512x512. CT slice. Slice 71 of 816. 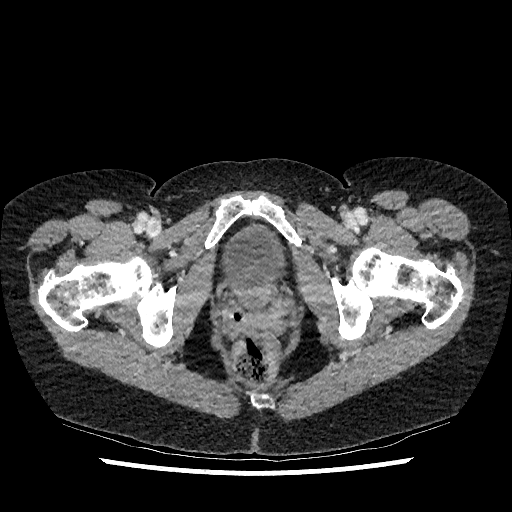
Urinary bladder: bounding box [218,217,289,290].